CT scan slice. Image size 512x512.

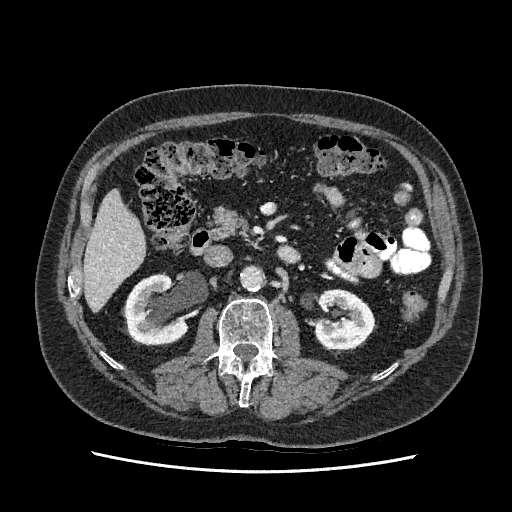

Liver at (x1=83, y1=189, x2=145, y2=310).
Kidney at (x1=314, y1=290, x2=373, y2=348), (x1=125, y1=275, x2=186, y2=343).